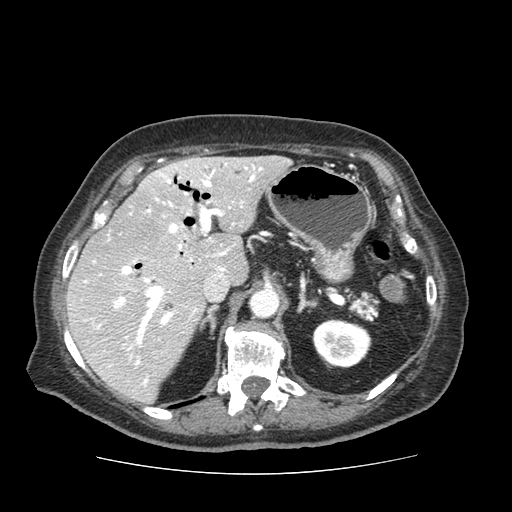

CT.

Pancreas = [351, 294, 376, 319].